Head. Slice 40/155.
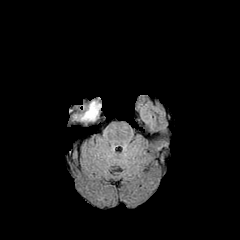
FLAIR MR image.
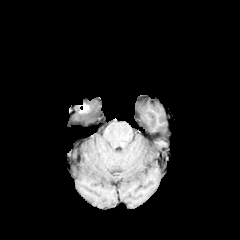
Same slice, T1-weighted MRI.
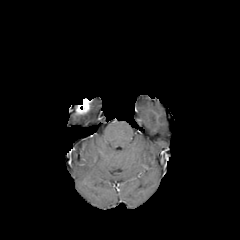
Post-contrast T1-weighted MR of the same slice.
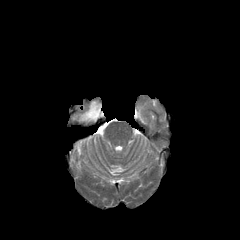
Same slice, T2-weighted MR.
The edema is at [80,101,100,121].